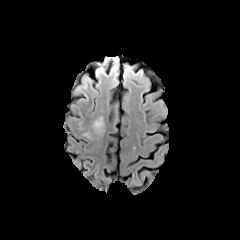
FLAIR MR image.
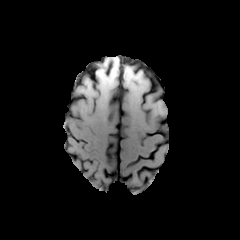
T1-weighted MRI of the same slice.
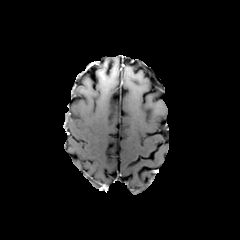
Post-contrast T1-weighted magnetic resonance.
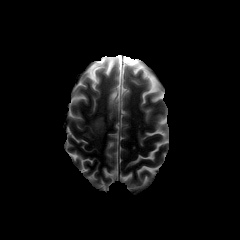
T2-weighted MR.
<segmentation>
  <non-enhancing_tumor_core>[95,60,117,71]</non-enhancing_tumor_core>
  <edema>[96,68,117,81], [125,69,134,79], [92,117,103,132]</edema>
</segmentation>